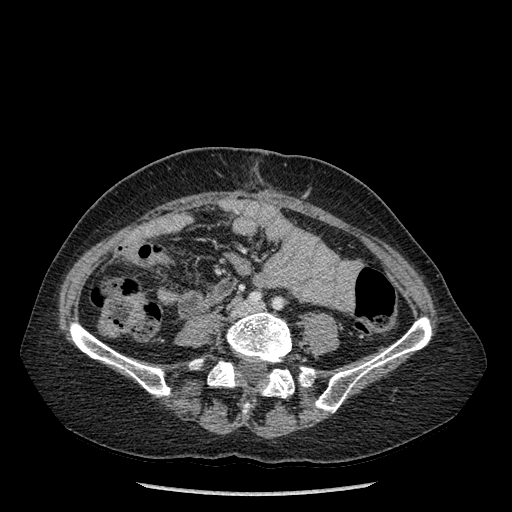 CT
Bone = [299, 367, 315, 387], [189, 359, 203, 369], [243, 402, 249, 413], [315, 317, 431, 412], [260, 369, 294, 397], [226, 311, 291, 362], [207, 361, 238, 387], [69, 322, 170, 396].